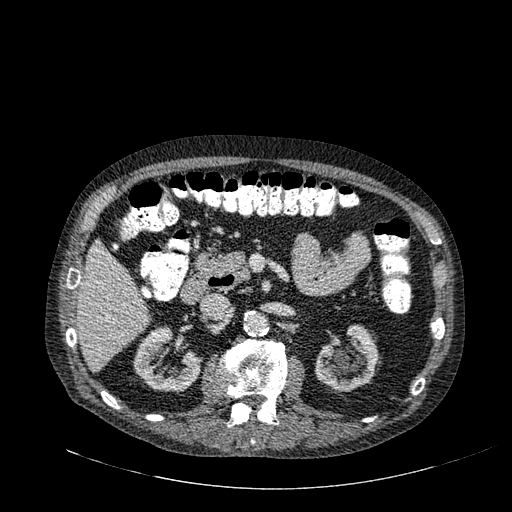 512x512 px | Liver | CT slice
{
  "kidney": [
    "133, 326, 201, 392",
    "314, 324, 379, 392"
  ],
  "liver": [
    "80, 239, 148, 371"
  ]
}